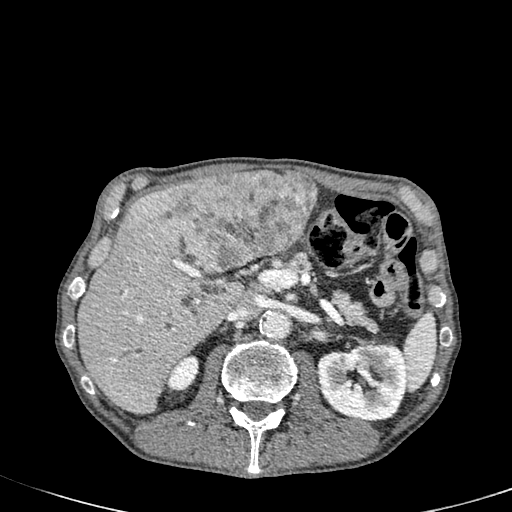

CT
The focal liver lesion is bounded by box=[173, 171, 316, 271]. 2 kidney regions are located at box=[320, 345, 406, 419]; box=[168, 357, 197, 389]. The liver is at box=[78, 181, 244, 412].